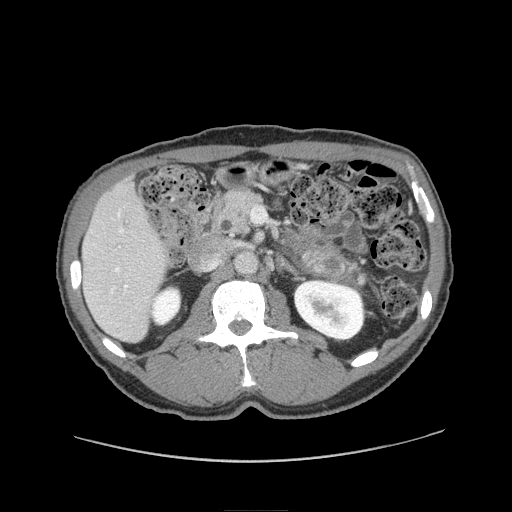
CT image

Annotated regions:
* pancreas: (x1=288, y1=238, x2=348, y2=278), (x1=216, y1=190, x2=261, y2=234)
* pancreatic tumor: (x1=324, y1=257, x2=339, y2=269)